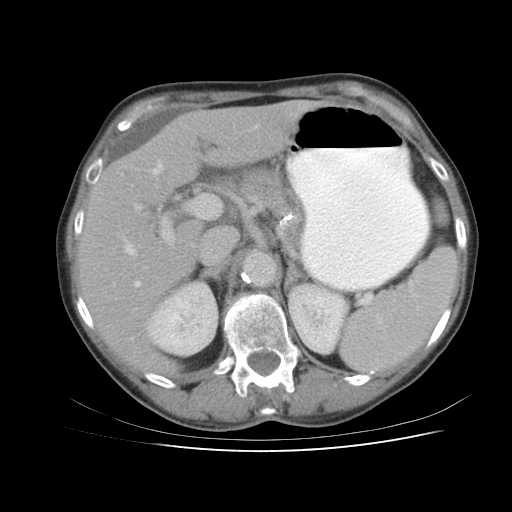
Computed tomography
The spleen lies within left=342, top=248, right=457, bottom=370.